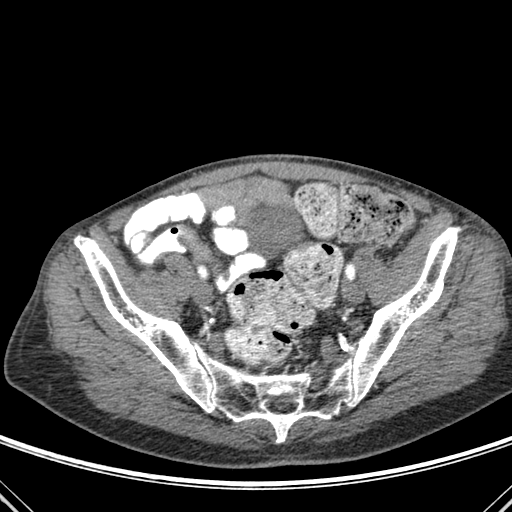
Computed tomography, Image size 512x512
Segmented structures:
* bone: [74, 227, 460, 442]